Computed tomography, Slice index 178

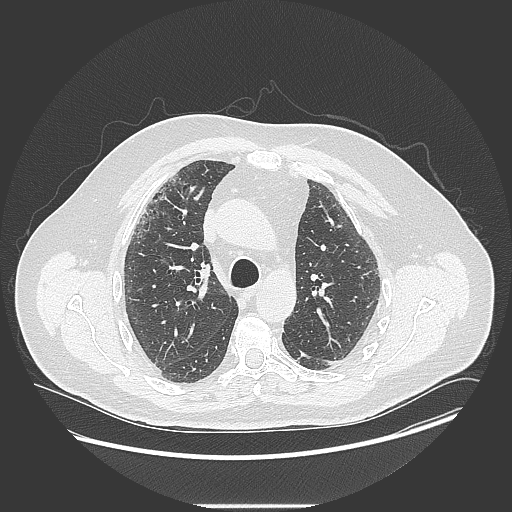 lung tumor: bbox(285, 338, 310, 363)